Slice 187/217. Computed tomography.

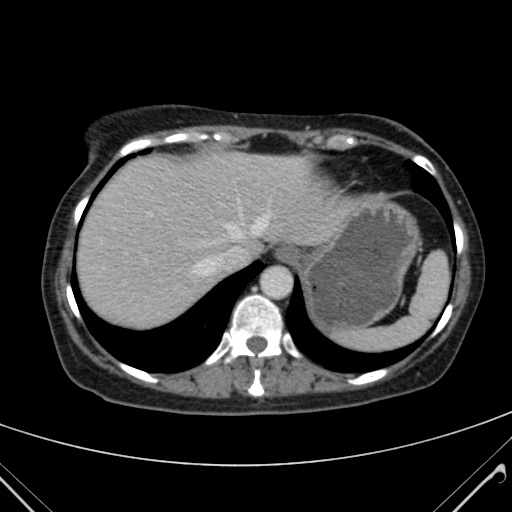
liver:
  - box(76, 151, 345, 327)